Head | Field of view 240 mm wide, 1.00 mm slice spacing
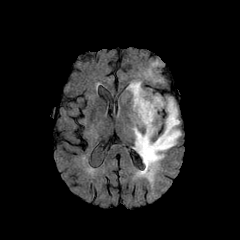
FLAIR MR.
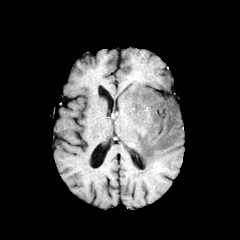
T1-weighted MR image.
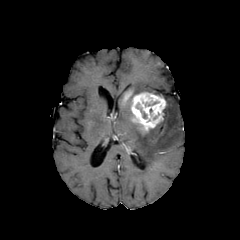
Post-contrast T1-weighted MR of the same slice.
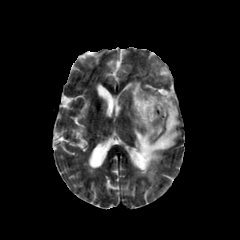
T2-weighted magnetic resonance of the same slice.
Edema — 132, 96, 181, 181; 126, 82, 144, 95.
Enhancing tumor — 131, 91, 167, 132.